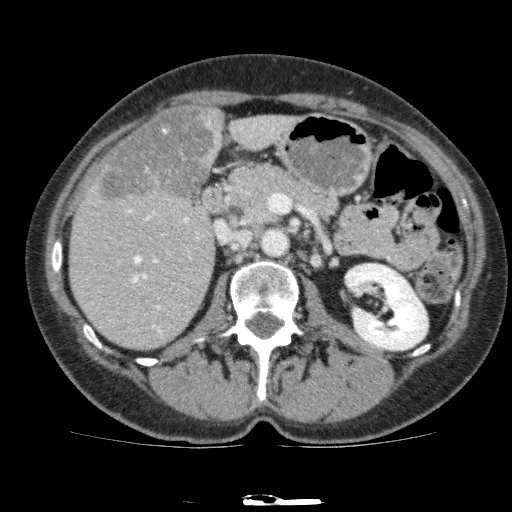
CT image

Liver: box(200, 106, 225, 172); box(68, 166, 215, 350); box(228, 115, 301, 151).
Kidney: box(345, 264, 427, 349).
Liver lesion: box(97, 107, 217, 202).